Image size 512x512 | CT
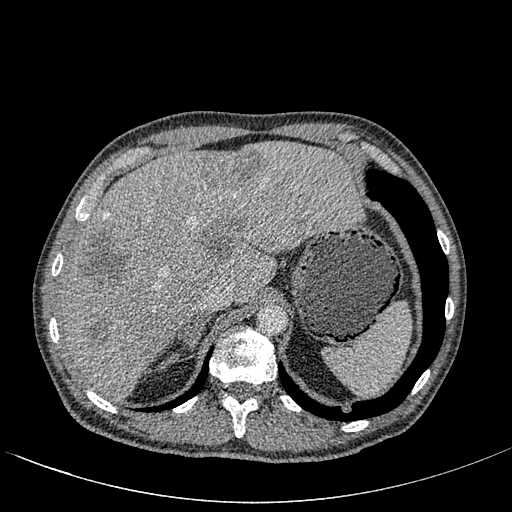
Segmented structures:
• hepatic lesion: box(203, 150, 264, 187); box(89, 318, 109, 343); box(201, 218, 245, 263); box(81, 231, 132, 287)
• liver: box(61, 140, 363, 399)
• kidney: box(160, 354, 178, 368)